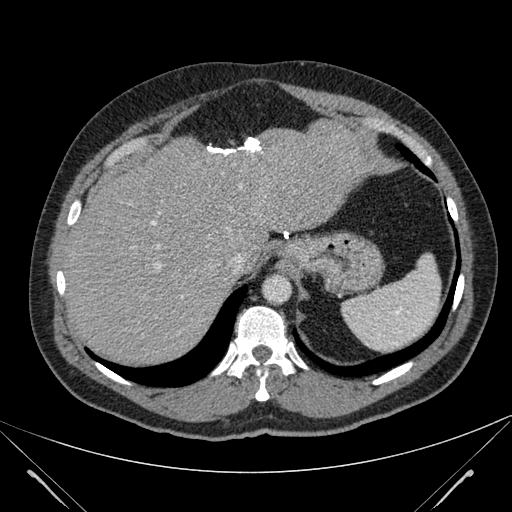

Computed tomography; Image size 512x512; Abdomen
Segmented structures:
- liver: bbox(63, 119, 378, 364)